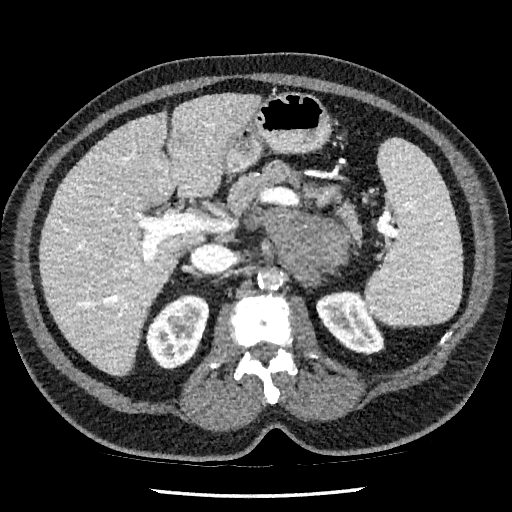 CT. Liver. 512x512.

The liver is bounded by region(41, 94, 260, 374). 2 kidney regions appear at region(317, 292, 382, 352); region(147, 296, 208, 367).